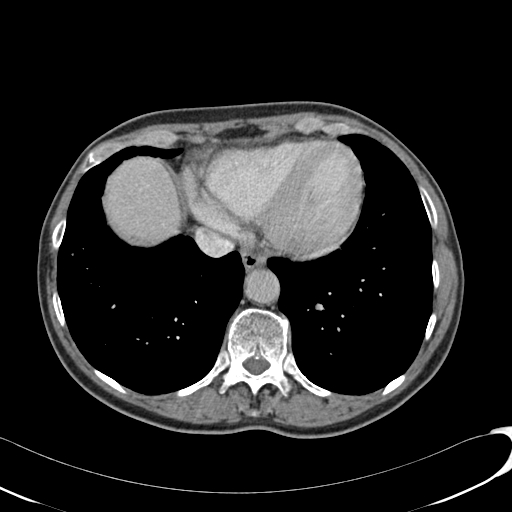
CT image; 512x512
Segmented structures:
• liver: [105, 158, 180, 241]